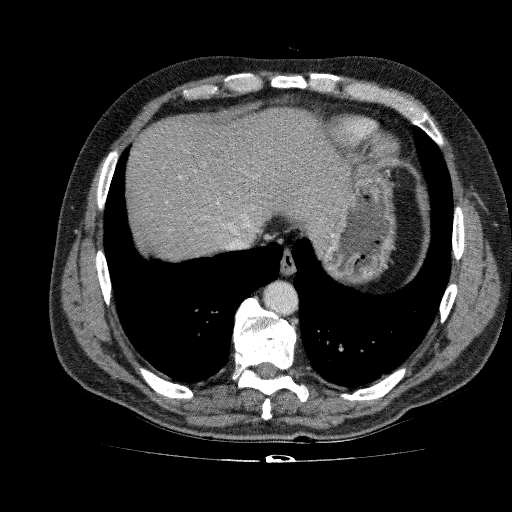
Abdomen, Image size 512x512, CT scan slice

Annotated regions:
• liver: left=125, top=106, right=344, bottom=262